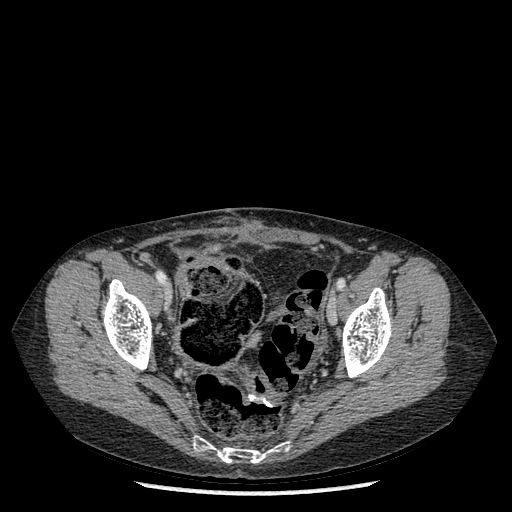
Image size 512x512, CT

Bone at 342, 287, 392, 377; 102, 279, 151, 370; 193, 435, 290, 463.